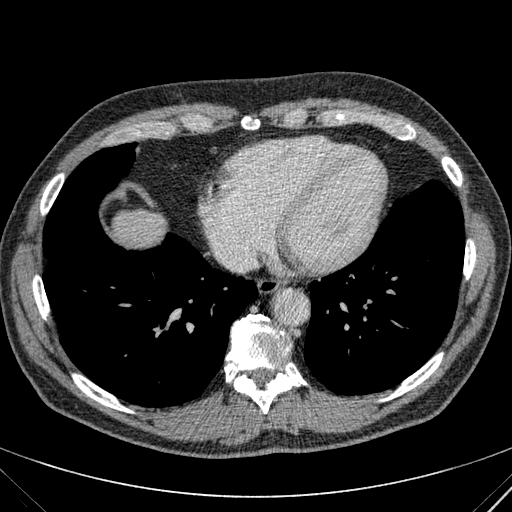

CT, Liver
Annotated regions:
* liver: region(113, 213, 162, 244)